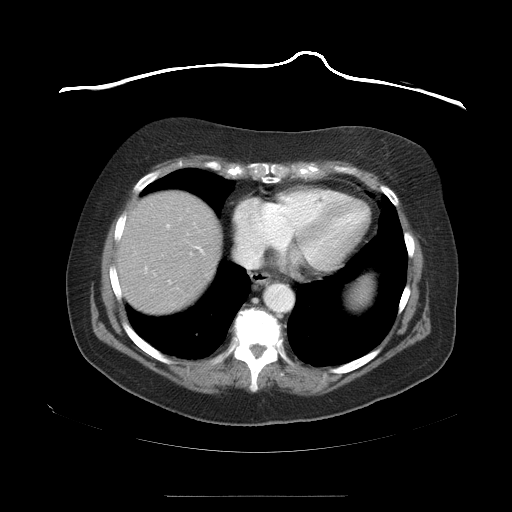
Liver, CT image
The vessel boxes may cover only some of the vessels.
Hepatic vessel = <bbox>168, 281, 169, 283</bbox>, <bbox>195, 247, 202, 251</bbox>, <bbox>166, 225, 168, 226</bbox>, <bbox>145, 268, 146, 271</bbox>.